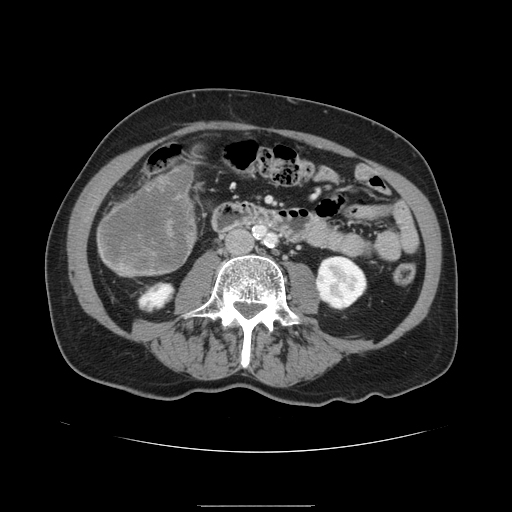
CT slice, Liver, 512x512 px

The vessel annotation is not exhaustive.
The liver tumor is at left=100, top=171, right=192, bottom=272.